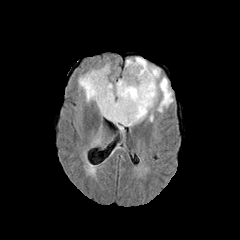
FLAIR magnetic resonance.
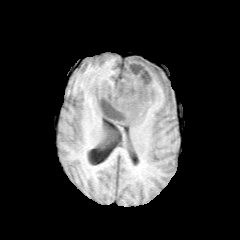
T1-weighted MR of the same slice.
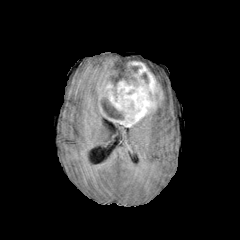
Post-contrast T1-weighted MR image.
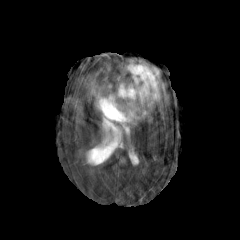
Same slice, T2-weighted MR image.
Findings:
* enhancing tumor: box(98, 61, 162, 127)
* edema: box(122, 57, 173, 113); box(145, 112, 153, 122); box(114, 123, 124, 135); box(78, 63, 110, 113)
* non-enhancing tumor core: box(141, 72, 148, 83); box(129, 66, 141, 73); box(101, 96, 124, 119)